MR image | Slice index 12 | 38x52 | Field of view 38 mm wide, 1.00 mm slice spacing

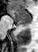

The posterior hippocampus appears at left=18, top=23, right=28, bottom=26. The anterior hippocampus is at left=7, top=9, right=31, bottom=22.